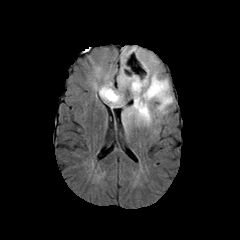
FLAIR magnetic resonance.
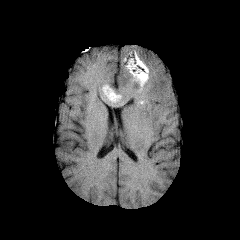
T1-weighted magnetic resonance.
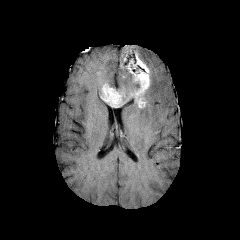
Post-contrast T1-weighted MRI of the same slice.
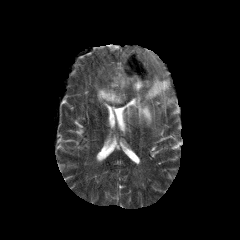
Same slice, T2-weighted MR.
Findings:
* enhancing tumor: (131, 64, 149, 107), (101, 84, 122, 107)
* edema: (94, 82, 102, 95), (116, 48, 173, 131)
* non-enhancing tumor core: (139, 87, 148, 108), (114, 76, 140, 105), (134, 56, 146, 79)